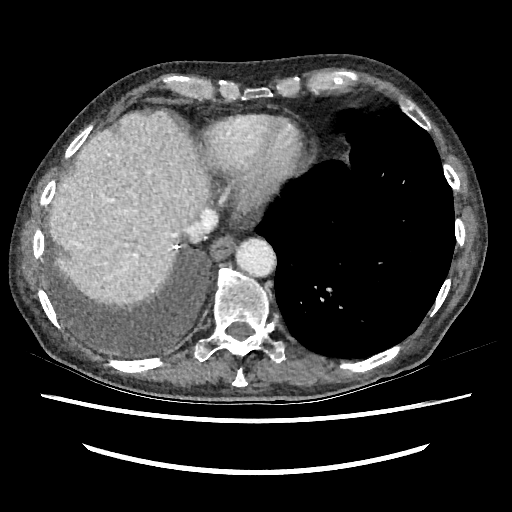

CT. Liver.

The liver is located at 49 112 209 304.